240x240.
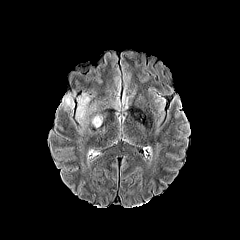
FLAIR magnetic resonance.
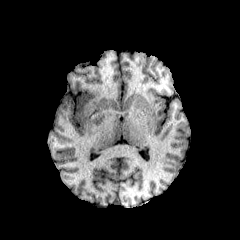
T1-weighted magnetic resonance.
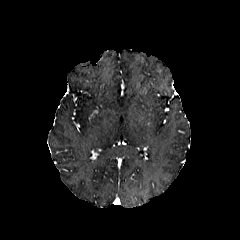
Same slice, post-contrast T1-weighted MRI.
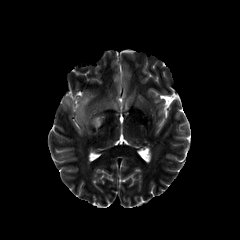
T2-weighted magnetic resonance.
3 edema regions are located at box(107, 104, 120, 115); box(75, 93, 103, 133); box(60, 95, 74, 116).